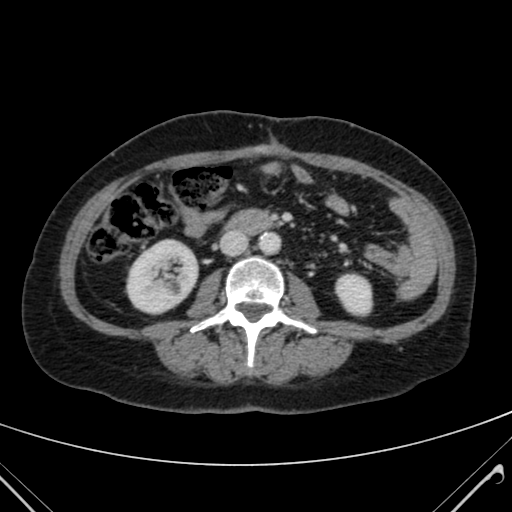

CT scan slice; 512x512
Kidney — box=[128, 241, 196, 311]; box=[337, 275, 370, 312].